240x240 | Head
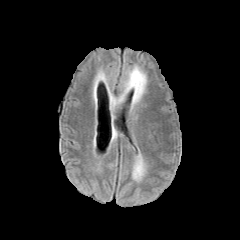
FLAIR magnetic resonance.
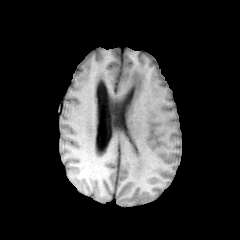
T1-weighted MRI of the same slice.
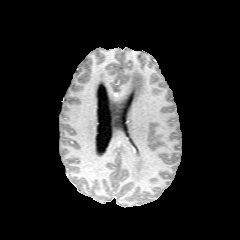
Post-contrast T1-weighted magnetic resonance of the same slice.
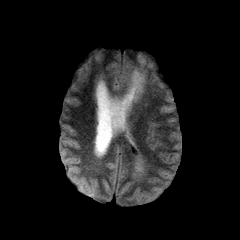
T2-weighted MR image.
Edema: bounding box box(132, 150, 145, 180); box(111, 131, 117, 142); box(112, 65, 146, 113).